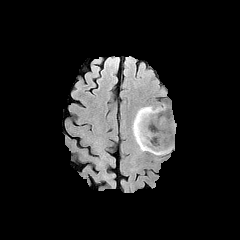
FLAIR MRI.
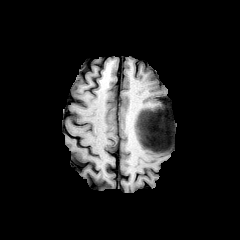
T1-weighted MR image.
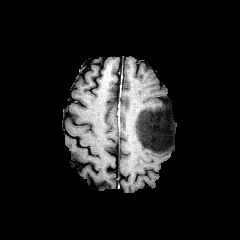
Post-contrast T1-weighted MR.
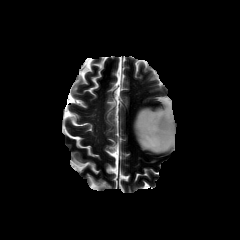
T2-weighted magnetic resonance.
240x240 px
<segmentation>
  <non-enhancing_tumor_core><bbox>136, 108, 169, 151</bbox></non-enhancing_tumor_core>
  <edema><bbox>144, 106, 165, 113</bbox>, <bbox>132, 114, 173, 154</bbox></edema>
</segmentation>